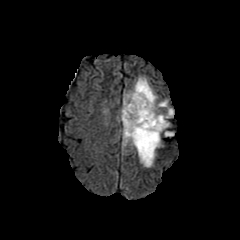
FLAIR MRI.
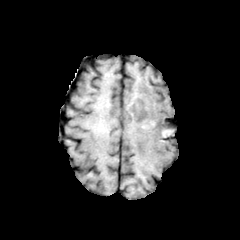
T1-weighted MR image.
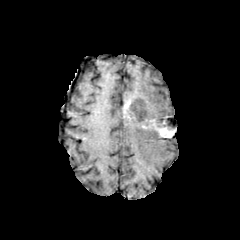
Post-contrast T1-weighted MR image of the same slice.
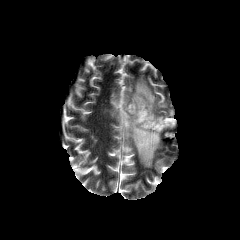
Same slice, T2-weighted MR.
Head, 240x240
Enhancing tumor: bounding box <bbox>123, 99, 132, 120</bbox>, <bbox>152, 120, 167, 133</bbox>.
Non-enhancing tumor core: bounding box <bbox>124, 97, 163, 128</bbox>, <bbox>163, 116, 173, 137</bbox>.
Edema: bounding box <bbox>123, 77, 173, 120</bbox>, <bbox>120, 111, 163, 166</bbox>.